Image size 512x512 | CT image
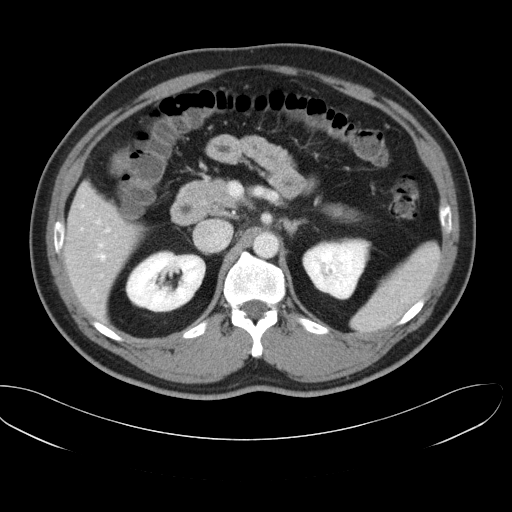
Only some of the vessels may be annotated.
8 hepatic vessel regions appear at (81,205,83,207), (105,227,110,232), (87,214,90,215), (98,244,102,246), (94,253,105,259), (100,274,102,277), (81,228,82,229), (96,219,101,223).